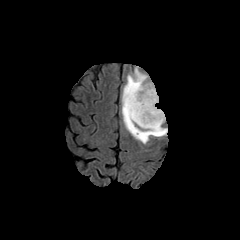
FLAIR MR.
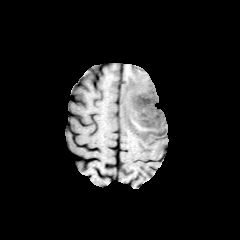
T1-weighted MRI.
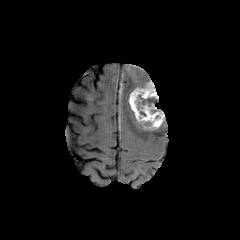
Same slice, post-contrast T1-weighted magnetic resonance.
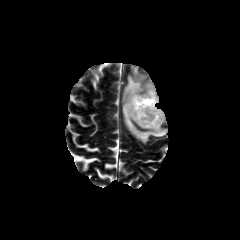
T2-weighted MR.
Brain
<segmentation>
  <non-enhancing_tumor_core>(x1=139, y1=95, x2=158, y2=105)</non-enhancing_tumor_core>
  <edema>(x1=121, y1=66, x2=167, y2=145)</edema>
  <enhancing_tumor>(x1=127, y1=80, x2=164, y2=131)</enhancing_tumor>
</segmentation>